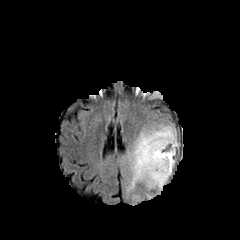
FLAIR MR.
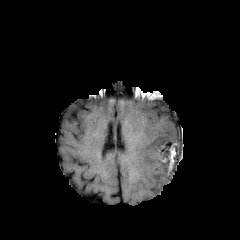
T1-weighted MR image.
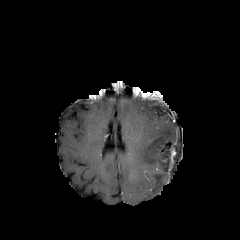
Same slice, post-contrast T1-weighted MR.
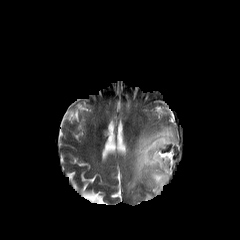
Same slice, T2-weighted MRI.
Segmented structures:
* edema: left=126, top=121, right=179, bottom=199